240x240 px
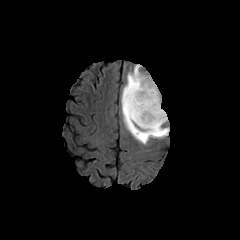
FLAIR MR.
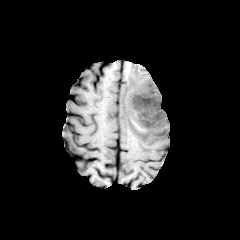
T1-weighted MR.
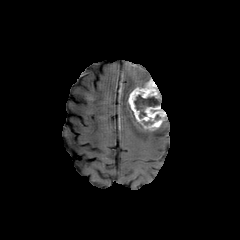
Post-contrast T1-weighted MR image.
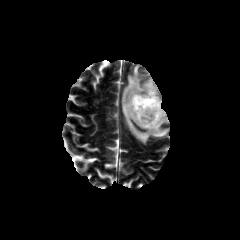
T2-weighted magnetic resonance.
2 non-enhancing tumor core regions appear at [132,111,148,130], [134,95,158,118]. The edema is bounded by [120,64,169,145]. The enhancing tumor is located at [126,78,167,133].